CT slice
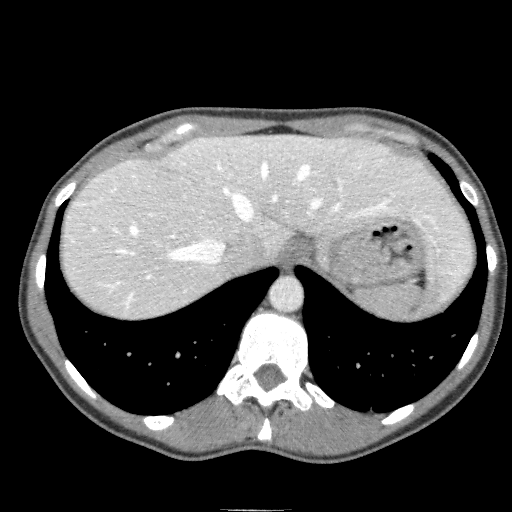

* liver: l=62, t=133, r=471, b=320